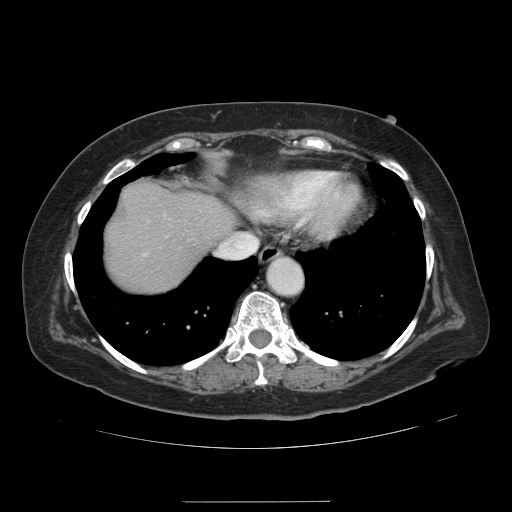

CT image | Liver
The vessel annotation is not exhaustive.
{
  "hepatic_vessel": [
    "219:245:220:247"
  ]
}